Slice 120 of 155. 240x240 px.
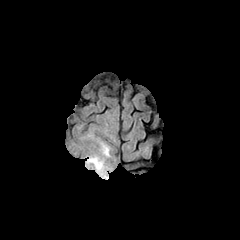
FLAIR MR image.
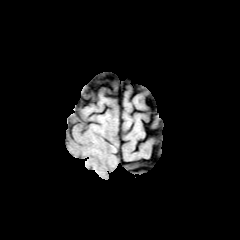
Same slice, T1-weighted MRI.
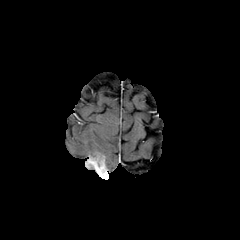
Same slice, post-contrast T1-weighted MR image.
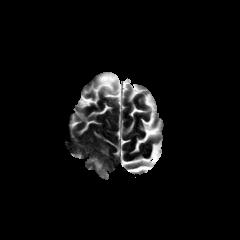
T2-weighted MR of the same slice.
Enhancing tumor = box(86, 152, 108, 179).
Edema = box(84, 131, 113, 171).